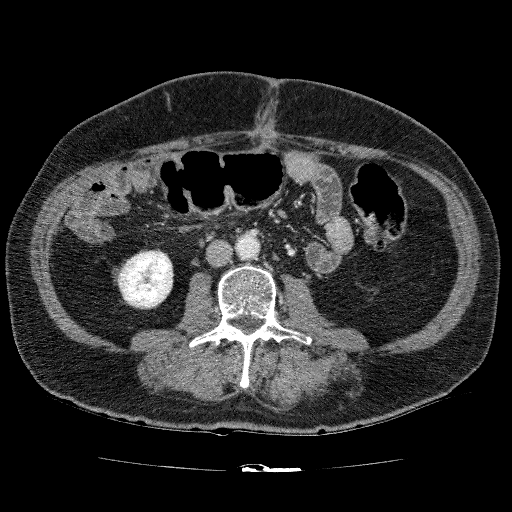
Computed tomography
kidney: (118, 251, 172, 308)